Image size 512x512; Image width 360 mm; Slice index 181; Computed tomography

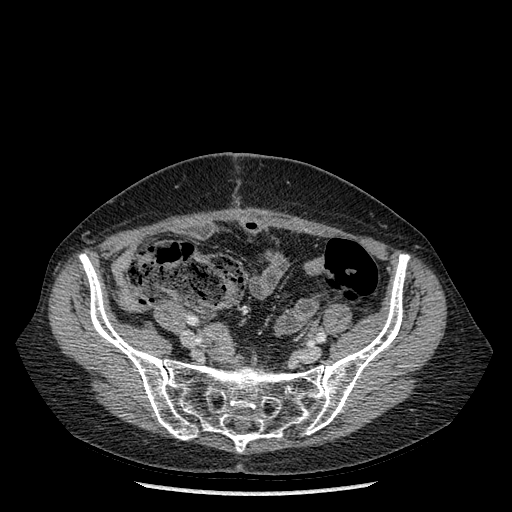

<segmentation>
  <bone>[79,253,409,452]</bone>
</segmentation>